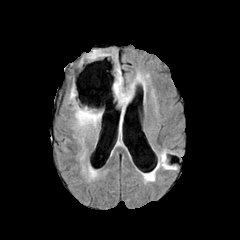
FLAIR MR.
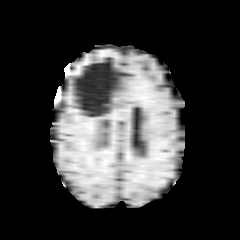
T1-weighted magnetic resonance.
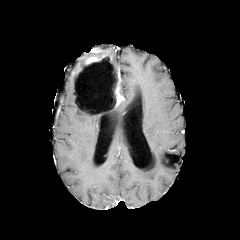
Post-contrast T1-weighted magnetic resonance.
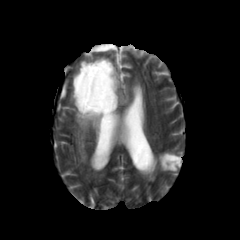
T2-weighted MR image.
Brain
2 non-enhancing tumor core regions are bounded by l=74, t=65, r=119, b=114; l=89, t=50, r=106, b=59. The enhancing tumor lies within l=115, t=67, r=123, b=103. 4 edema regions are bounded by l=115, t=74, r=141, b=122; l=118, t=123, r=122, b=143; l=158, t=150, r=173, b=171; l=69, t=87, r=102, b=138.